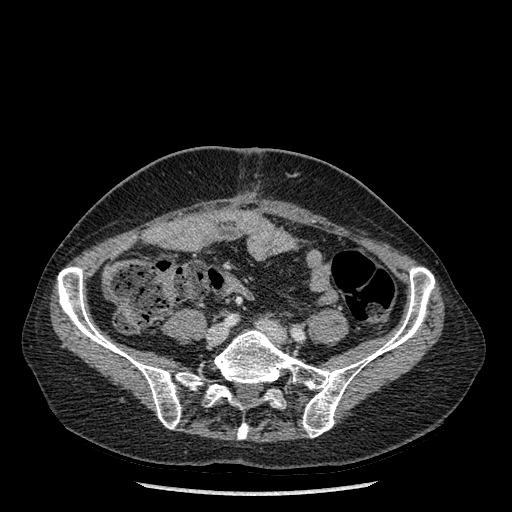 CT scan slice. 6 bone regions are located at bbox=[262, 389, 285, 408]; bbox=[57, 267, 181, 429]; bbox=[214, 266, 434, 437]; bbox=[205, 384, 237, 406]; bbox=[175, 372, 202, 390]; bbox=[237, 422, 248, 439].